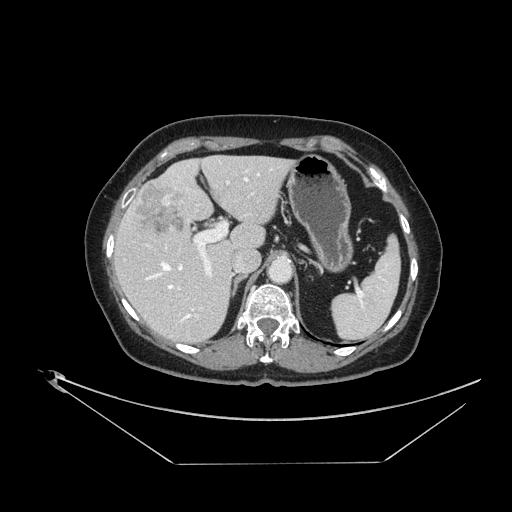 Liver, 512x512 px, CT scan slice
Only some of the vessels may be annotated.
Hepatic vessel: bounding box x1=195, y1=222, x2=227, y2=276; x1=146, y1=262, x2=171, y2=279; x1=167, y1=284, x2=173, y2=289; x1=178, y1=264, x2=182, y2=269; x1=183, y1=314, x2=191, y2=318.
Liver tumor: bounding box x1=132, y1=180, x2=187, y2=235.